Head
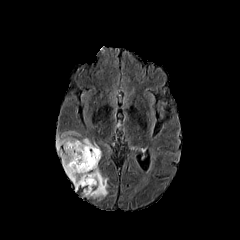
FLAIR MRI.
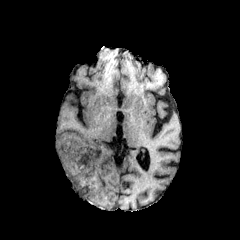
T1-weighted MRI of the same slice.
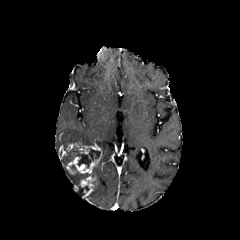
Post-contrast T1-weighted MRI.
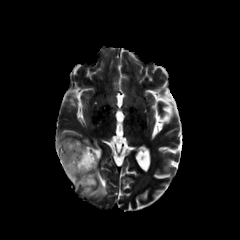
Same slice, T2-weighted MRI.
non-enhancing_tumor_core:
  - bbox=[69, 146, 100, 168]
  - bbox=[77, 185, 87, 195]
enhancing_tumor:
  - bbox=[66, 142, 81, 151]
  - bbox=[66, 152, 102, 174]
  - bbox=[79, 145, 98, 153]
  - bbox=[80, 175, 96, 197]
edema:
  - bbox=[66, 166, 107, 198]
  - bbox=[57, 131, 91, 167]